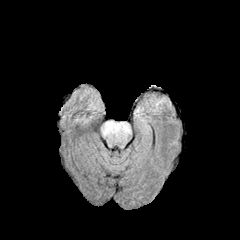
FLAIR MRI.
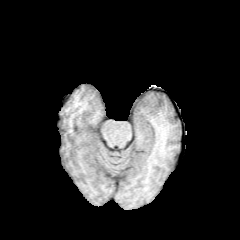
T1-weighted MR image.
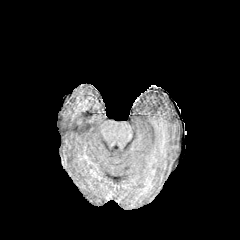
Post-contrast T1-weighted magnetic resonance.
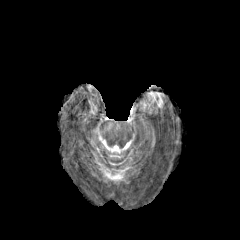
T2-weighted MR.
The edema lies within [150,95,165,109].